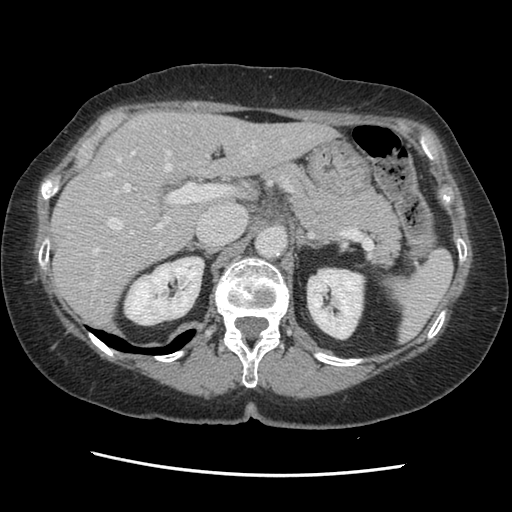
Computed tomography | Abdomen
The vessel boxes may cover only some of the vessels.
- hepatic vessel (most prominent 15 of 17): (left=115, top=191, right=118, bottom=192), (left=108, top=218, right=122, bottom=228), (left=123, top=184, right=135, bottom=191), (left=250, top=142, right=254, bottom=147), (left=98, top=172, right=111, bottom=176), (left=167, top=150, right=170, bottom=154), (left=93, top=248, right=98, bottom=254), (left=93, top=281, right=95, bottom=286), (left=116, top=156, right=120, bottom=160), (left=168, top=183, right=229, bottom=203), (left=155, top=216, right=169, bottom=229), (left=158, top=242, right=161, bottom=246), (left=241, top=148, right=245, bottom=152), (left=130, top=151, right=135, bottom=155), (left=165, top=164, right=171, bottom=170)